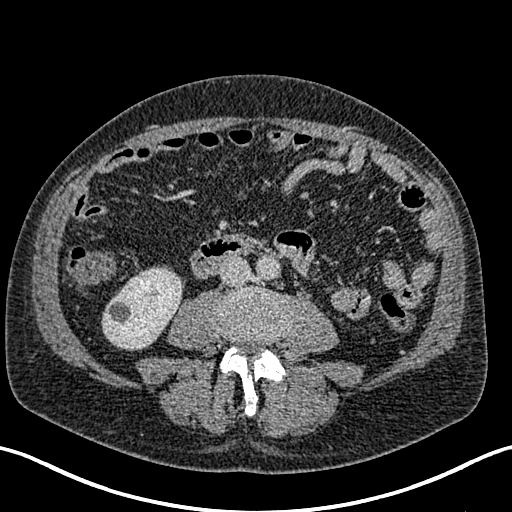
CT slice. Abdomen. <segmentation>
  <kidney>{"x1": 103, "y1": 269, "x2": 181, "y2": 348}</kidney>
</segmentation>